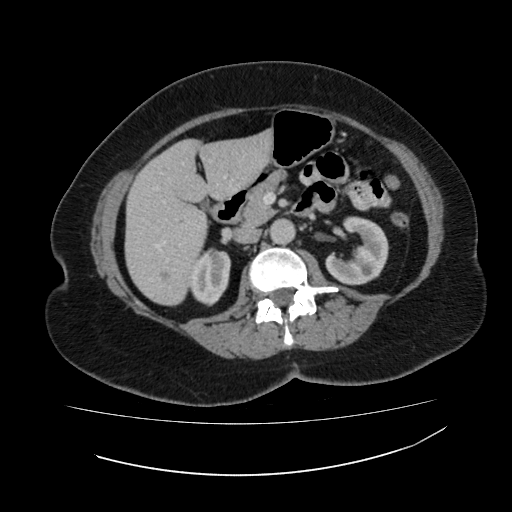
512x512; CT scan slice
Liver lesion — bbox=[159, 270, 172, 283].
Liver — bbox=[125, 132, 271, 304].
Kidney — bbox=[326, 217, 387, 284]; bbox=[188, 249, 230, 303].